FLAIR MR image.
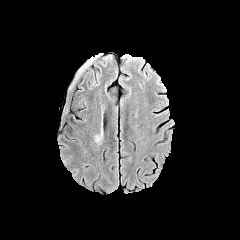
T1-weighted MR image.
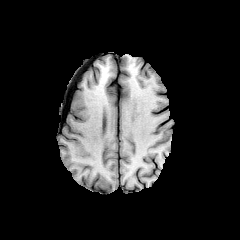
Post-contrast T1-weighted MR.
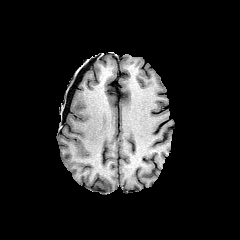
T2-weighted MR.
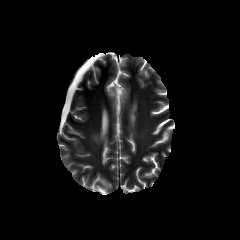
Segmented structures:
- edema: left=93, top=129, right=103, bottom=144